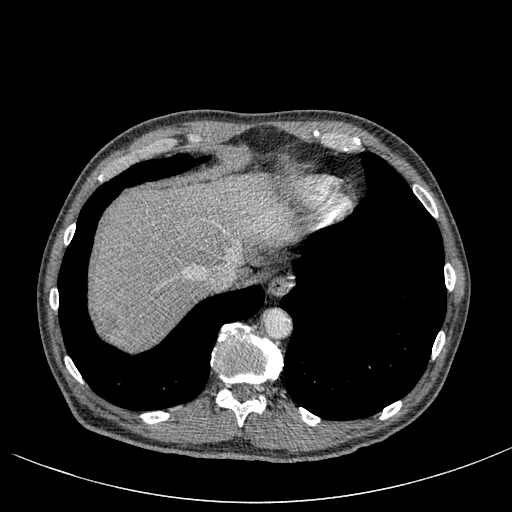 Abdomen, CT scan slice
Findings:
• liver: region(91, 177, 297, 347); region(239, 268, 251, 280)
• liver lesion: region(284, 210, 292, 220); region(97, 314, 118, 335)